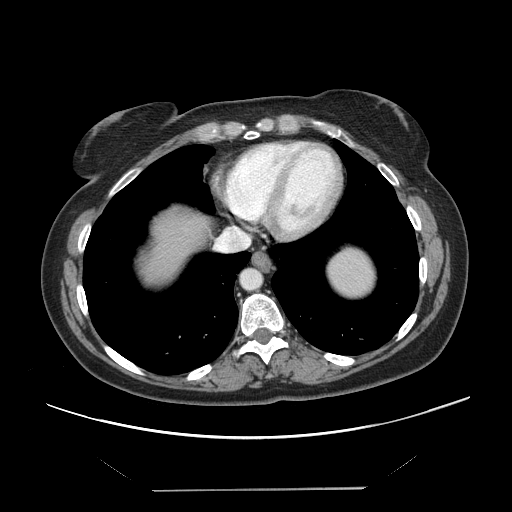
CT scan slice; Abdomen
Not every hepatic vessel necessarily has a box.
hepatic vessel: <bbox>215, 226, 244, 251</bbox>